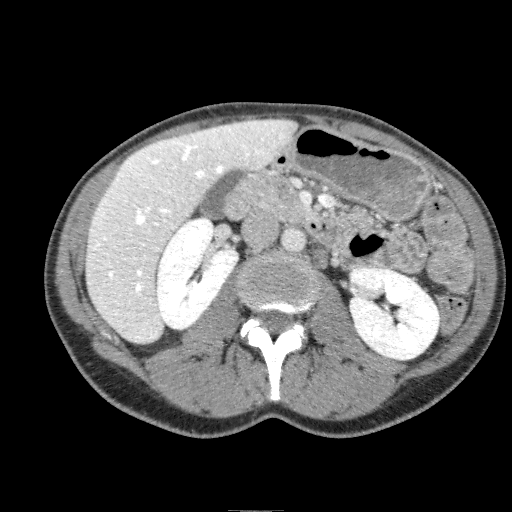

CT
2 kidney regions are bounded by <bbox>350, 268, 438, 359</bbox>, <bbox>157, 218, 237, 328</bbox>. The liver lies within <bbox>84, 118, 297, 343</bbox>.